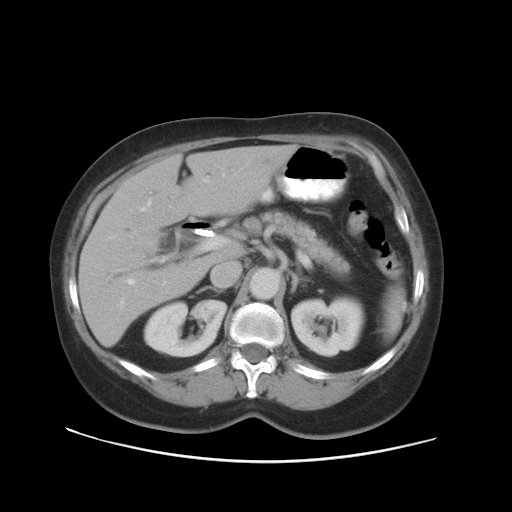
512x512, CT scan slice

* pancreas: x1=261 y1=211 x2=349 y2=279